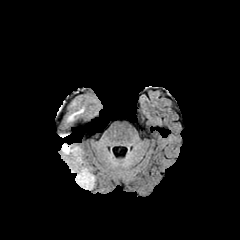
FLAIR magnetic resonance.
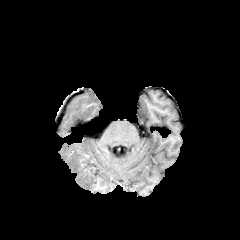
T1-weighted MR.
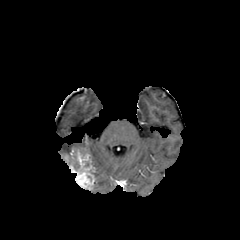
Post-contrast T1-weighted MR image of the same slice.
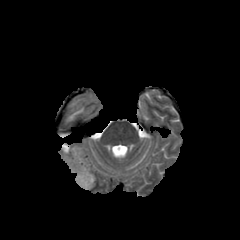
T2-weighted MR.
Head
Segmented structures:
• edema: (left=68, top=106, right=84, bottom=121), (left=62, top=144, right=69, bottom=152)
• enhancing tumor: (left=64, top=155, right=95, bottom=189)